Liver | Field of view 367 mm wide, 5.00 mm slice spacing | CT image | Slice index 63
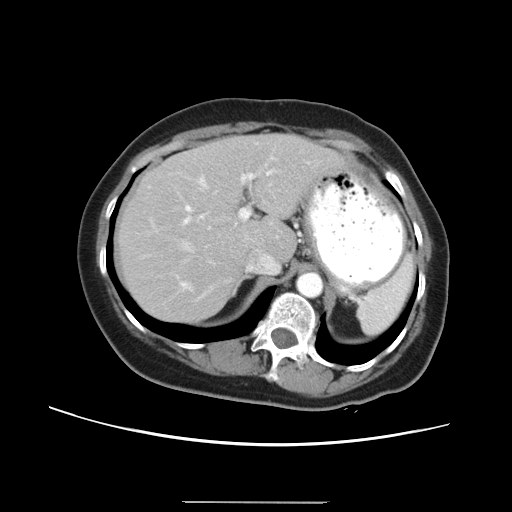

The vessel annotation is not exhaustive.
8 hepatic vessel regions are bounded by <box>235,223,236,224</box>, <box>181,282,190,289</box>, <box>267,170,274,174</box>, <box>242,174,253,180</box>, <box>200,215,203,217</box>, <box>185,206,190,210</box>, <box>199,177,205,185</box>, <box>240,208,249,218</box>.